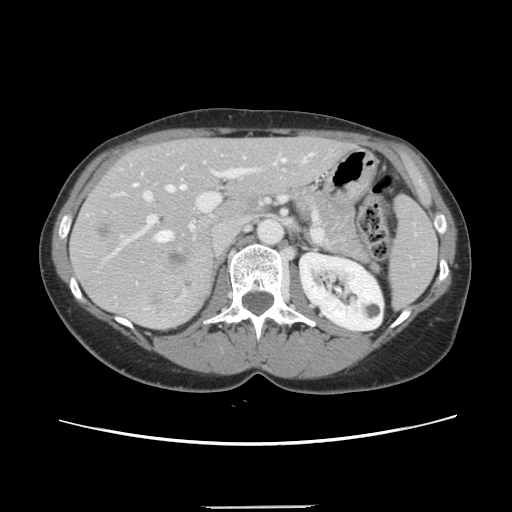
Liver, CT, 512x512
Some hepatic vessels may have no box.
<segmentation>
  <liver_tumor><bbox>168, 252, 187, 263</bbox>, <bbox>98, 225, 110, 237</bbox></liver_tumor>
  <hepatic_vessel><bbox>122, 215, 155, 244</bbox>, <bbox>154, 230, 172, 241</bbox>, <bbox>196, 192, 219, 210</bbox>, <bbox>180, 166, 182, 168</bbox>, <bbox>190, 225, 193, 229</bbox>, <bbox>166, 186, 173, 191</bbox>, <bbox>179, 185, 184, 188</bbox>, <bbox>116, 192, 123, 194</bbox>, <bbox>133, 184, 137, 185</bbox>, <bbox>212, 168, 254, 176</bbox>, <bbox>282, 158, 285, 161</bbox>, <bbox>109, 247, 119, 256</bbox>, <bbox>302, 154, 313, 161</bbox>, <bbox>273, 162, 275, 164</bbox>, <bbox>144, 191, 151, 200</bbox></hepatic_vessel>
</segmentation>